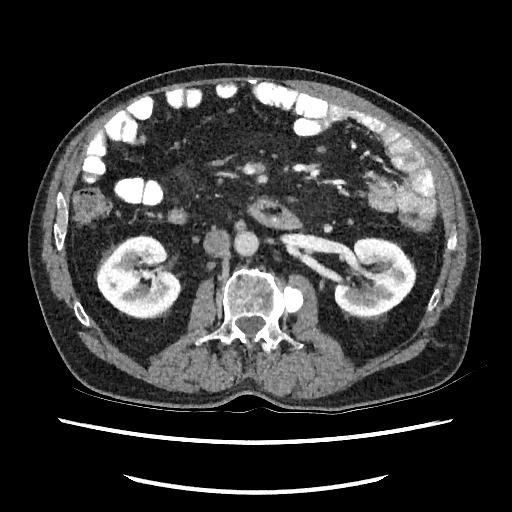
CT slice; 512x512; Abdomen
kidney: bbox=[96, 235, 180, 318]; bbox=[335, 238, 415, 318]